FLAIR MR image.
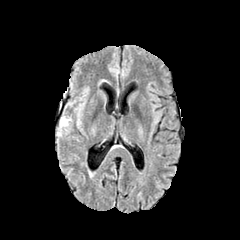
T1-weighted MR.
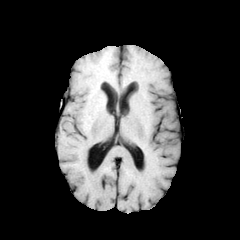
Post-contrast T1-weighted MR.
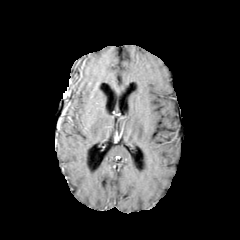
T2-weighted magnetic resonance.
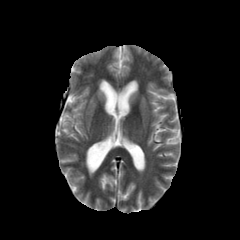
non-enhancing tumor core: 58, 112, 72, 132 | edema: 56, 84, 86, 142